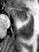

39x52 px. MRI. The anterior hippocampus appears at 9, 7, 28, 20.